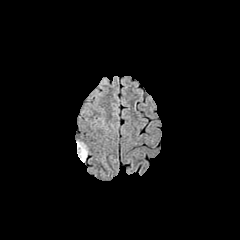
FLAIR MR image.
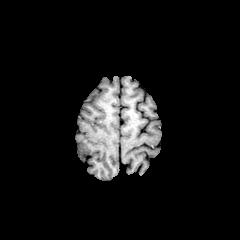
T1-weighted magnetic resonance.
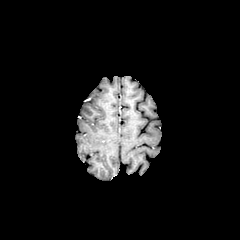
Same slice, post-contrast T1-weighted MRI.
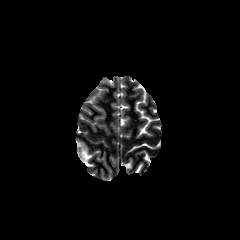
T2-weighted magnetic resonance.
Edema: [77,140,87,161].